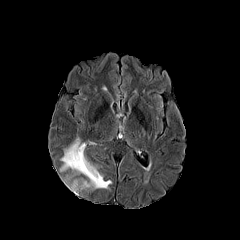
FLAIR MRI.
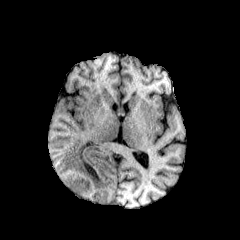
T1-weighted MR.
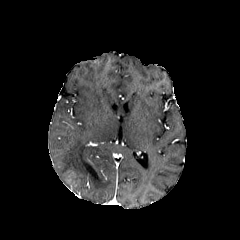
Post-contrast T1-weighted MRI of the same slice.
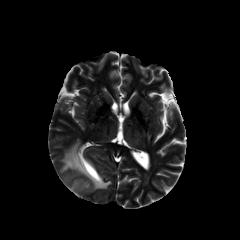
T2-weighted MR image.
2 edema regions are bounded by (72, 180, 79, 191), (60, 138, 111, 189).